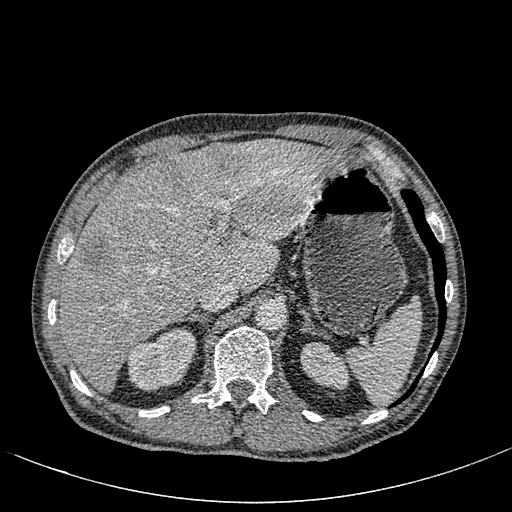

CT scan slice
Kidney: bounding box [126, 329, 195, 389], [301, 343, 348, 389].
Liver: bounding box [59, 139, 360, 394].
Liver lesion: bounding box [157, 158, 182, 183], [211, 144, 241, 171], [218, 234, 237, 253], [81, 235, 114, 275].